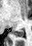

32x46, MRI slice

<segmentation>
  <posterior_hippocampus>{"x1": 10, "y1": 30, "x2": 23, "y2": 36}</posterior_hippocampus>
</segmentation>